Medial temporal lobe. MRI. 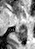
Posterior hippocampus at [x1=14, y1=26, x2=27, y2=40].